FLAIR magnetic resonance.
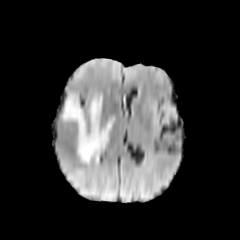
T1-weighted MR.
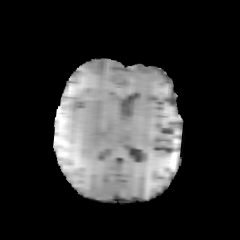
Post-contrast T1-weighted MR.
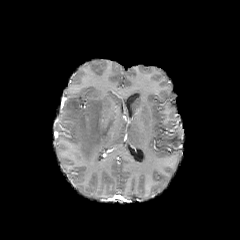
T2-weighted magnetic resonance.
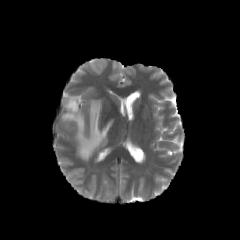
240x240 px. Head.
Edema at rect(63, 95, 113, 164).